Slice 468/685 | Liver | CT slice 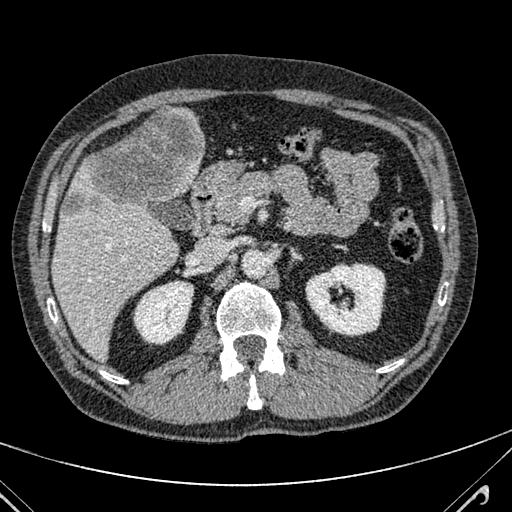

2 focal liver lesion regions are bounded by x1=61 y1=190 x2=98 y2=214, x1=87 y1=108 x2=203 y2=205. 3 liver regions are bounded by x1=169 y1=108 x2=196 y2=122, x1=169 y1=157 x2=201 y2=197, x1=50 y1=156 x2=178 y2=359.